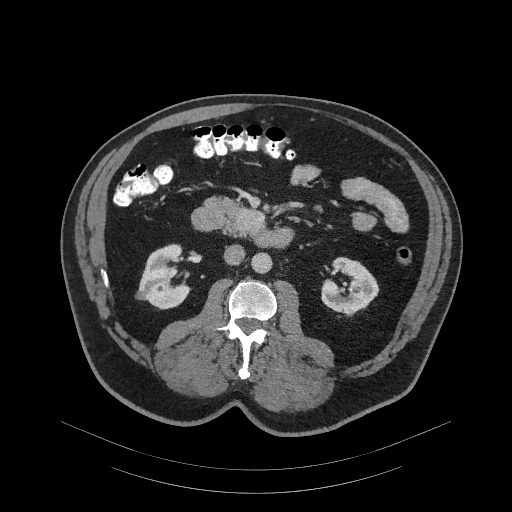 CT image. The pancreatic tumor is at (236,208,265,230). The pancreas is bounded by (206,196,262,237).